Computed tomography | 512x512 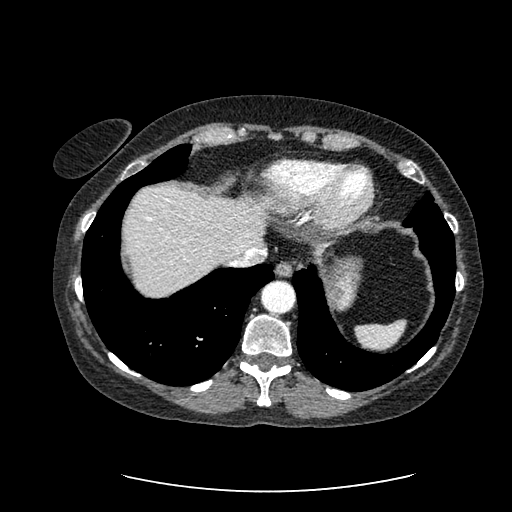

2 liver regions are located at [x1=125, y1=185, x2=263, y2=294], [x1=313, y1=240, x2=335, y2=258].